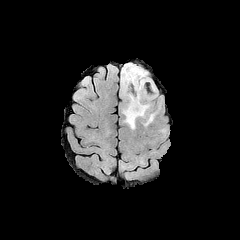
FLAIR magnetic resonance.
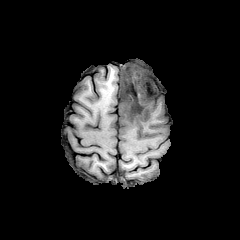
T1-weighted MRI of the same slice.
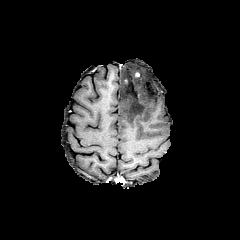
Post-contrast T1-weighted MR.
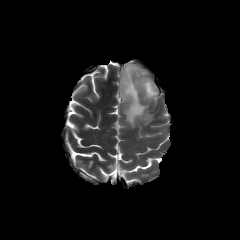
T2-weighted MRI.
Brain.
{
  "non-enhancing_tumor_core": [
    "l=122, t=71, r=141, b=100"
  ],
  "edema": [
    "l=120, t=63, r=157, b=128"
  ]
}